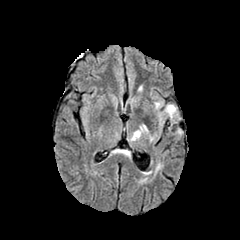
FLAIR MR image.
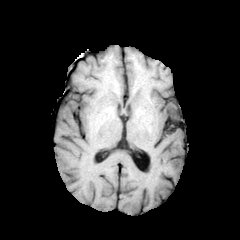
T1-weighted MR image.
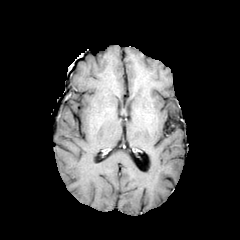
Post-contrast T1-weighted MRI of the same slice.
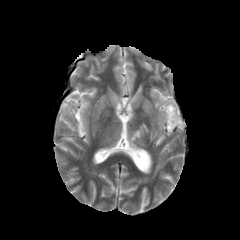
T2-weighted MR.
Head
{"edema": ["x1=131 y1=124 x2=148 y2=140", "x1=154 y1=100 x2=180 y2=132"]}